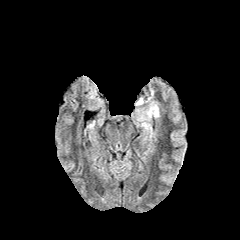
FLAIR magnetic resonance.
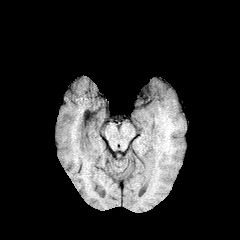
T1-weighted MR.
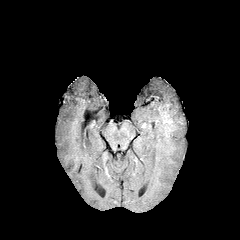
Same slice, post-contrast T1-weighted magnetic resonance.
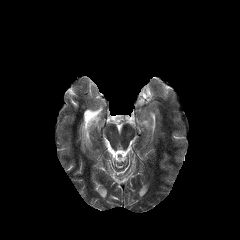
T2-weighted MRI.
Edema: bounding box box(136, 89, 159, 127).